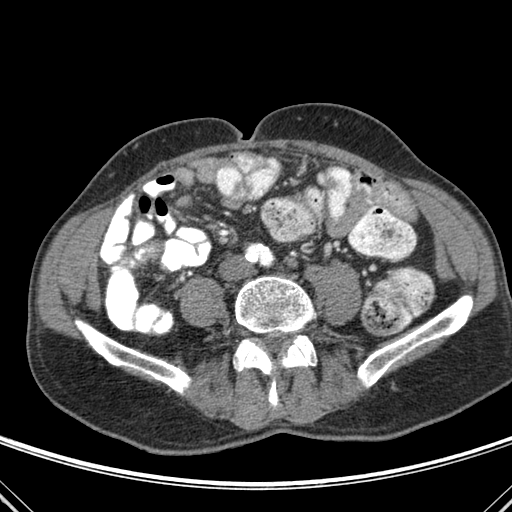 CT scan slice; 512x512 px
{
  "bone": [
    "<bbox>75, 320, 190, 393</bbox>",
    "<bbox>234, 339, 273, 374</bbox>",
    "<bbox>268, 378, 278, 406</bbox>",
    "<bbox>279, 336, 316, 367</bbox>",
    "<bbox>358, 295, 472, 386</bbox>",
    "<bbox>235, 276, 314, 334</bbox>"
  ]
}